512x512 px | Slice 91/366 | CT image
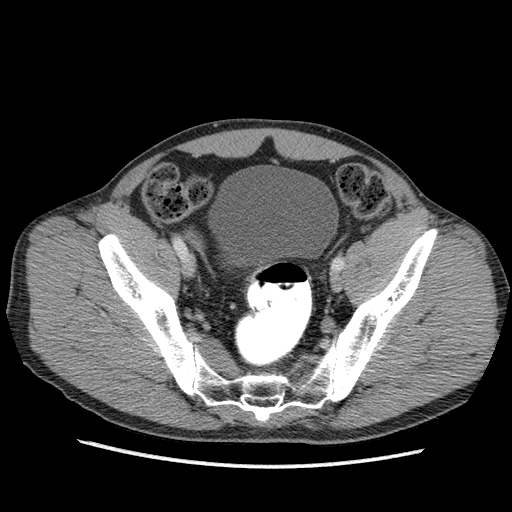
The urinary bladder appears at <bbox>208, 165, 338, 268</bbox>.